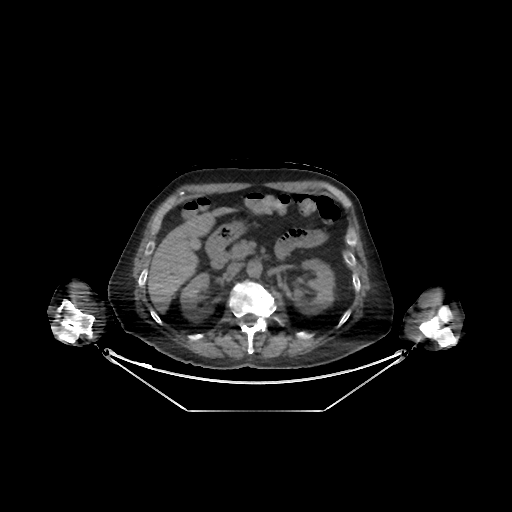 Computed tomography.
Segmented structures:
• liver: x1=147 y1=207 x2=234 y2=309
• kidney: x1=179 y1=271 x2=215 y2=321, x1=292 y1=257 x2=335 y2=314